CT scan slice 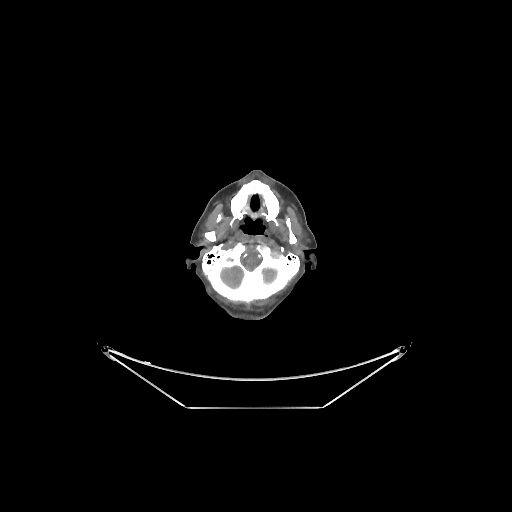
brain: x1=240, y1=252, x2=262, y2=271; x1=262, y1=268, x2=276, y2=282; x1=220, y1=266, x2=243, y2=288 | bone: x1=205, y1=230, x2=218, y2=241; x1=230, y1=180, x2=279, y2=225; x1=286, y1=218, x2=296, y2=243; x1=202, y1=239, x2=299, y2=303